Image width 335 mm, Slice 230 of 455, CT slice

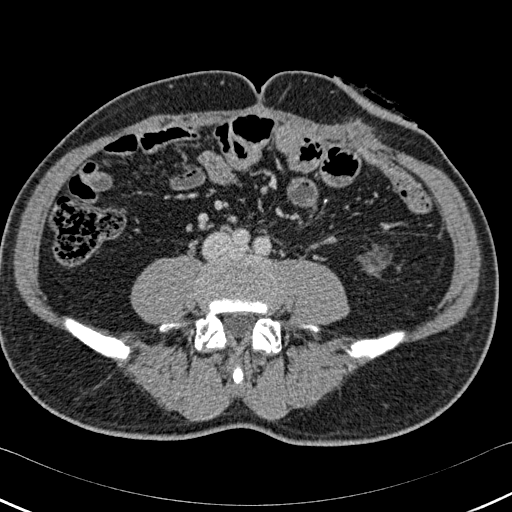
Annotated regions:
- bone: 233 366 242 383, 348 333 402 357, 160 323 179 330, 195 261 277 350, 252 318 281 352, 66 319 128 358